MR image.

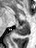
{
  "posterior_hippocampus": [
    "15, 22, 29, 35"
  ]
}